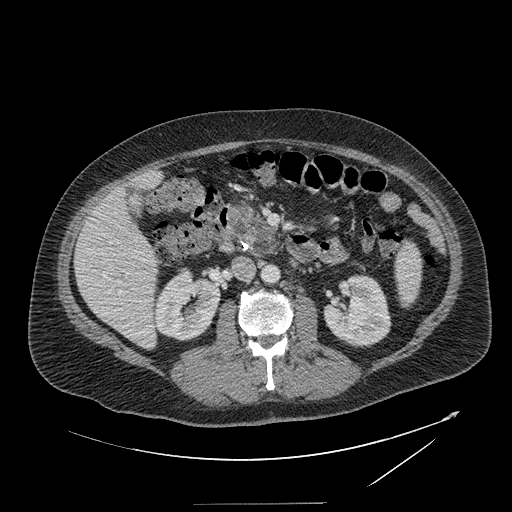 Computed tomography; Abdomen; 512x512
Pancreatic tumor at 247:229:257:240.
Pancreas at 233:205:280:255.